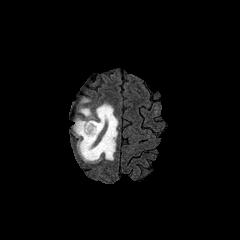
FLAIR magnetic resonance.
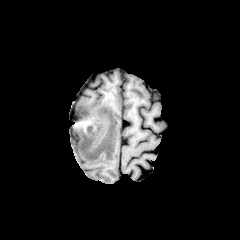
T1-weighted MRI.
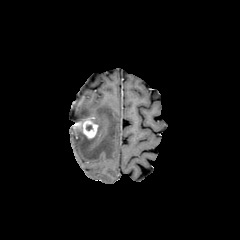
Post-contrast T1-weighted MR.
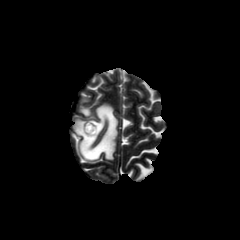
T2-weighted MRI of the same slice.
240x240 px.
enhancing tumor: region(74, 119, 97, 138) | edema: region(72, 97, 118, 163)